CT scan slice, Abdomen

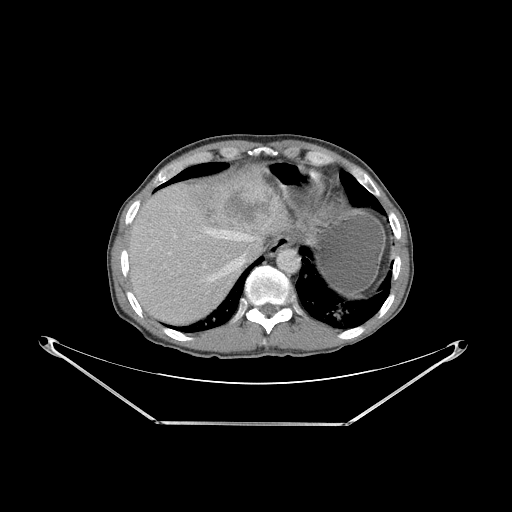
liver:
  - [x1=131, y1=163, x2=282, y2=325]
liver_lesion:
  - [x1=224, y1=190, x2=270, y2=222]
lung:
  - [x1=343, y1=174, x2=382, y2=213]
  - [x1=165, y1=162, x2=228, y2=185]
  - [x1=295, y1=257, x2=387, y2=327]
  - [x1=182, y1=261, x2=259, y2=331]
bone:
  - [x1=339, y1=327, x2=363, y2=338]
  - [x1=246, y1=266, x2=293, y2=333]
  - [x1=157, y1=173, x2=165, y2=182]
  - [x1=121, y1=250, x2=128, y2=276]
  - [x1=389, y1=213, x2=400, y2=238]
  - [x1=380, y1=295, x2=393, y2=316]
  - [x1=360, y1=175, x2=379, y2=195]
  - [x1=126, y1=201, x2=139, y2=223]
  - [x1=127, y1=292, x2=142, y2=317]
  - [x1=393, y1=257, x2=400, y2=279]
  - [x1=164, y1=329, x2=191, y2=340]